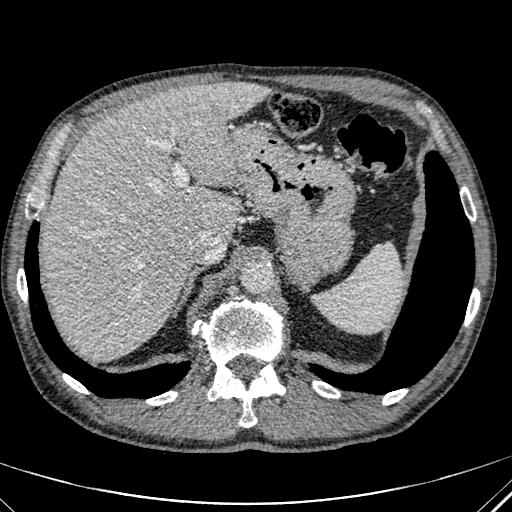
Computed tomography

The liver is bounded by left=43, top=81, right=269, bottom=360.